CT scan slice, Liver 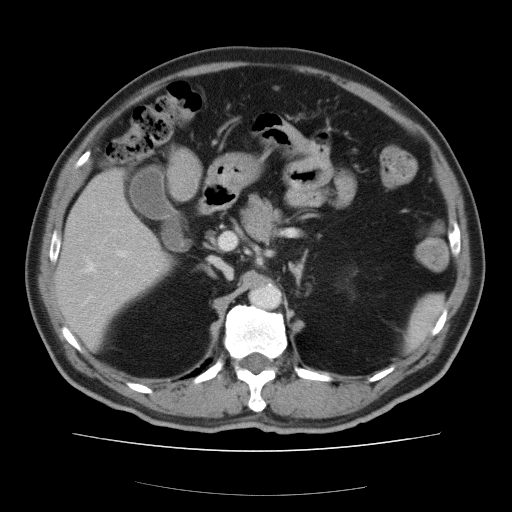

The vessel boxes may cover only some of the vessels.
Hepatic vessel at [86, 296, 89, 301], [118, 251, 122, 253], [83, 262, 93, 271].
Liver tumor at [176, 157, 195, 193].